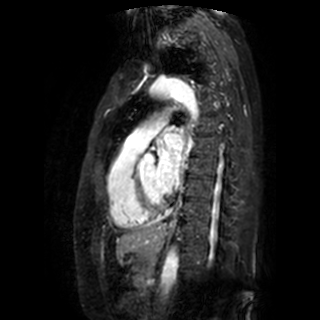 Cardiac | MR

left atrium: (x1=156, y1=133, x2=182, y2=192)